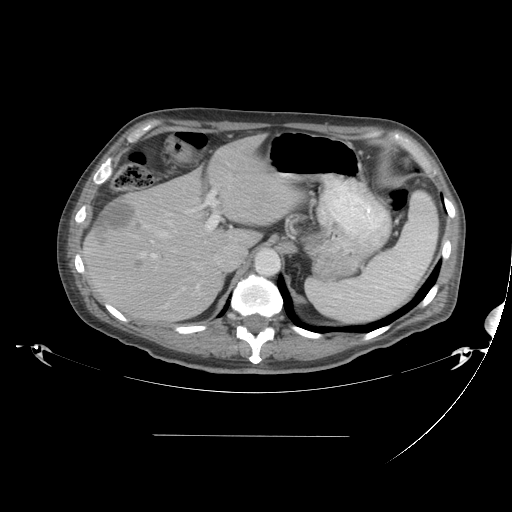

Computed tomography.
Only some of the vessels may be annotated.
Liver tumor = <box>92,201,135,238</box>, <box>133,259,141,268</box>.
Hepatic vessel = <box>149,253,158,259</box>, <box>203,211,219,233</box>, <box>229,235,233,237</box>, <box>132,236,137,237</box>, <box>194,264,198,268</box>, <box>150,240,153,243</box>, <box>182,287,185,290</box>, <box>183,188,217,215</box>, <box>196,284,199,289</box>, <box>229,177,234,179</box>, <box>138,252,147,257</box>, <box>154,213,177,238</box>.